Image size 240x240, Field of view 240x240 mm, Slice 115/155
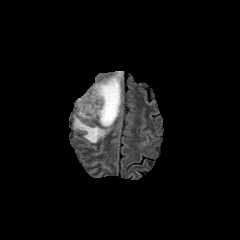
FLAIR MR image.
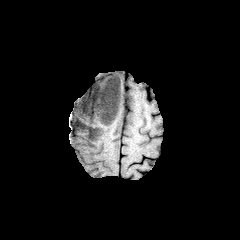
T1-weighted MR image.
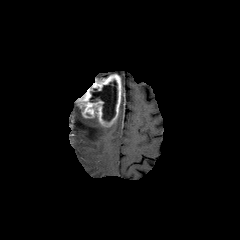
Post-contrast T1-weighted MR.
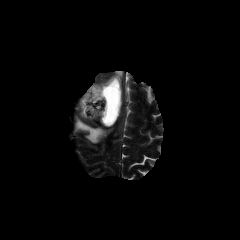
Same slice, T2-weighted magnetic resonance.
The enhancing tumor lies within (left=76, top=74, right=121, bottom=126). The edema appears at (left=73, top=110, right=111, bottom=143). The non-enhancing tumor core is at (left=90, top=81, right=117, bottom=121).